FLAIR MR.
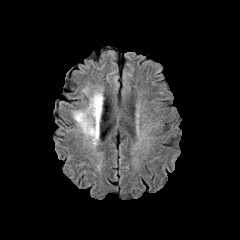
T1-weighted magnetic resonance.
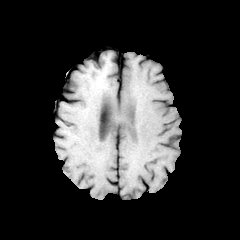
Post-contrast T1-weighted MR.
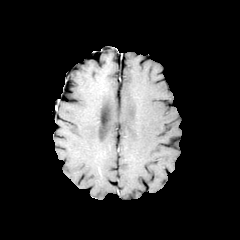
T2-weighted MR.
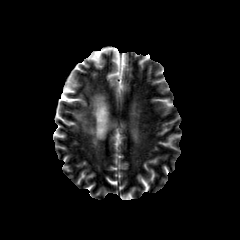
Brain
Edema: bounding box 72 90 103 147.